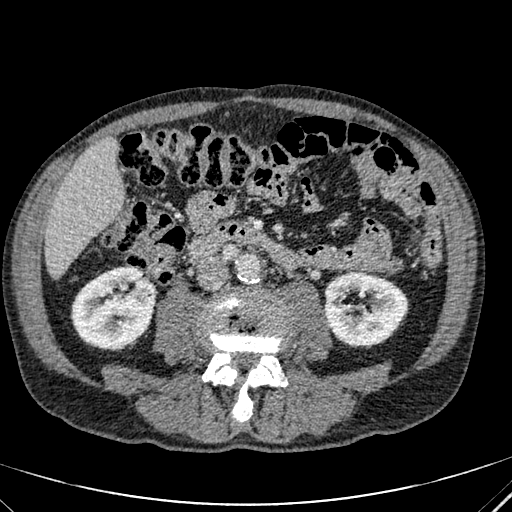
Computed tomography
liver:
  - <box>46,139,123,274</box>
kidney:
  - <box>73,268,154,347</box>
  - <box>325,273,406,344</box>